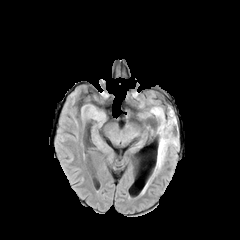
FLAIR MRI.
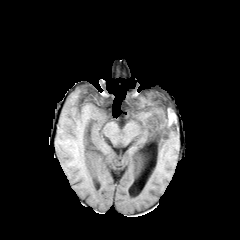
T1-weighted magnetic resonance.
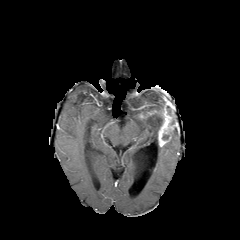
Post-contrast T1-weighted MR.
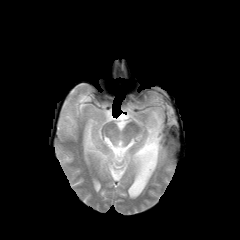
Same slice, T2-weighted MR.
Brain
Edema = box=[156, 136, 175, 167]; box=[150, 104, 162, 139].
Enhancing tumor = box=[158, 109, 170, 146].
Non-enhancing tumor core = box=[155, 101, 165, 115]; box=[162, 117, 174, 146].